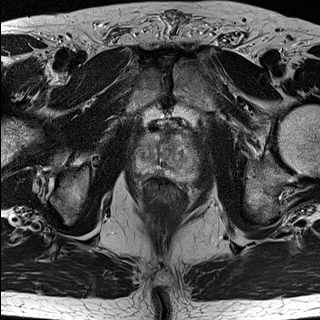
T2-weighted MR.
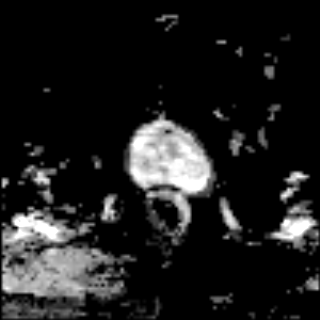
ADC MR of the same slice.
prostate_peripheral_zone:
  - region(134, 140, 203, 181)
prostate_transition_zone:
  - region(134, 131, 194, 169)